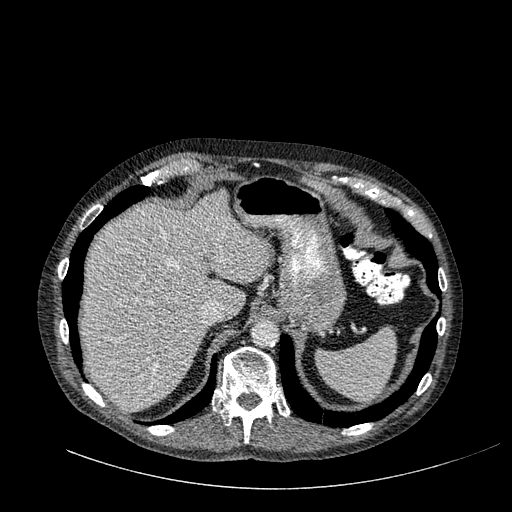

Liver; 512x512 px; CT slice

liver: l=81, t=191, r=268, b=410